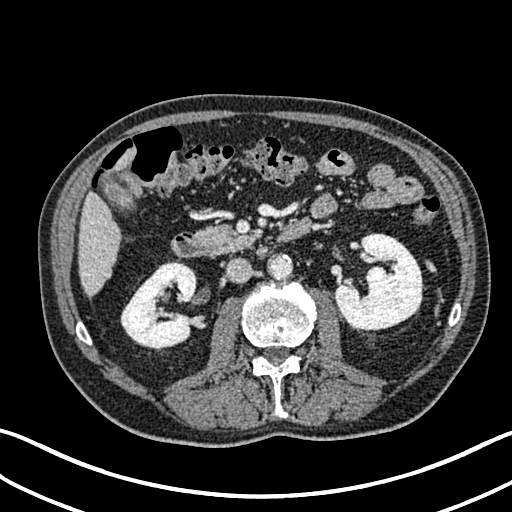 CT. Image size 512x512. Liver. 2 liver regions are located at (78,191,119,295), (112,148,136,170). 2 kidney regions are located at (335,234,421,329), (121,263,195,347).